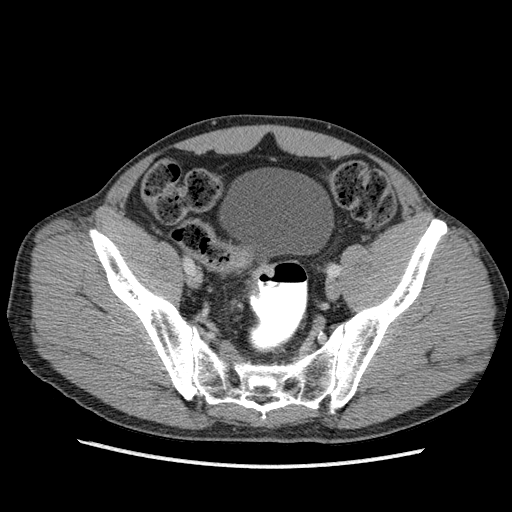
Pelvis | CT image
The urinary bladder is bounded by bbox(220, 168, 333, 256).